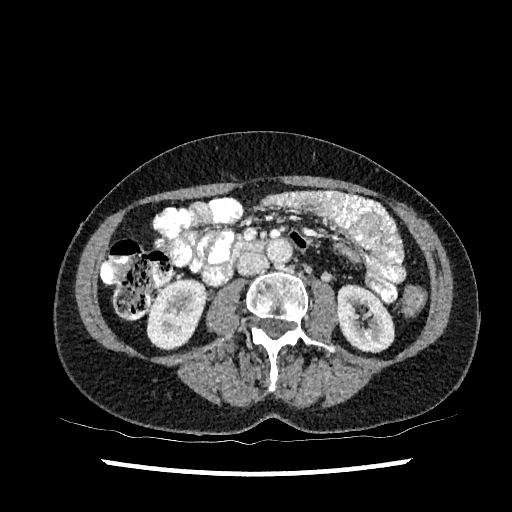

Computed tomography

Annotated regions:
* kidney: x1=147 y1=280 x2=205 y2=348, x1=338 y1=286 x2=393 y2=351